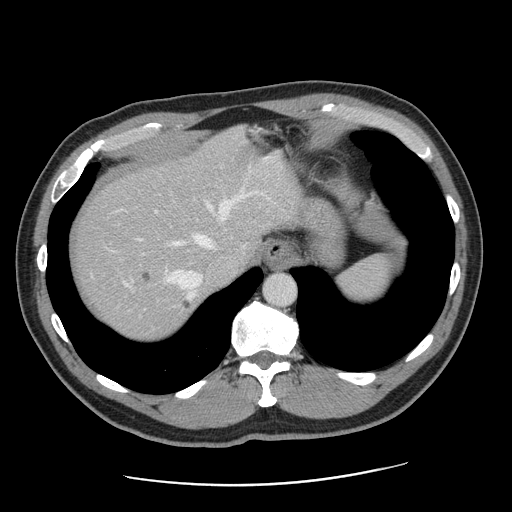 Liver. CT slice. 512x512 px. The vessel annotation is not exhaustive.
Hepatic vessel at l=120, t=208, r=123, b=210; l=220, t=182, r=252, b=217; l=165, t=234, r=247, b=299; l=126, t=280, r=132, b=285; l=253, t=192, r=265, b=194; l=206, t=200, r=211, b=206.
Liver tumor at l=180, t=299, r=192, b=310; l=140, t=269, r=152, b=283.